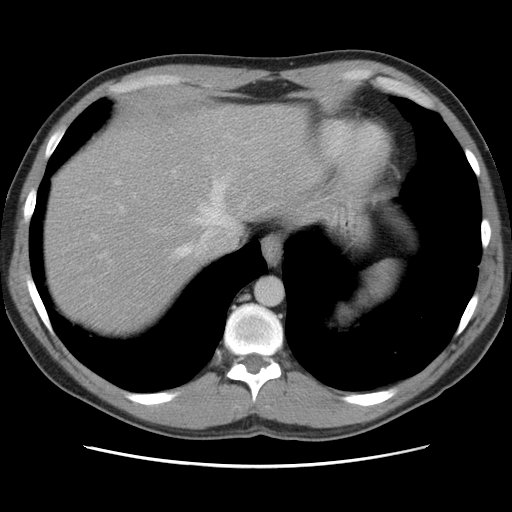

512x512 px; CT image

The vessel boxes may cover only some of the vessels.
<segmentation>
  <hepatic_vessel>left=210, top=177, right=226, bottom=211; left=152, top=230, right=155, bottom=231; left=205, top=157, right=208, bottom=159; left=121, top=207, right=124, bottom=212; left=199, top=206, right=200, bottom=208; left=116, top=181, right=120, bottom=184; left=176, top=245, right=192, bottom=256; left=100, top=256, right=103, bottom=257; left=195, top=218, right=202, bottom=225; left=93, top=235, right=96, bottom=238</hepatic_vessel>
</segmentation>